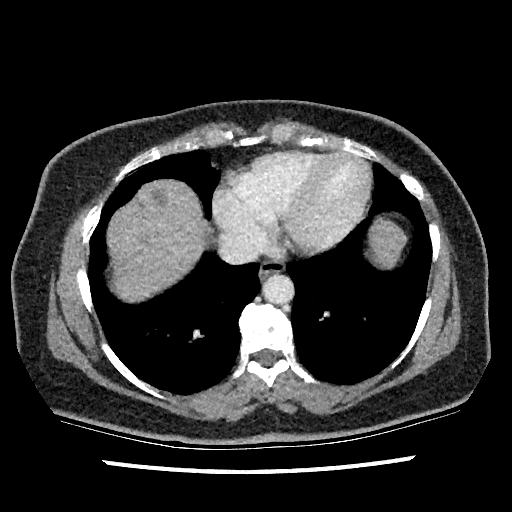

CT scan slice. {
  "hepatic_lesion": [
    "x1=152 y1=189 x2=165 y2=206"
  ],
  "liver": [
    "x1=107 y1=179 x2=203 y2=300",
    "x1=370 y1=223 x2=404 y2=263"
  ]
}